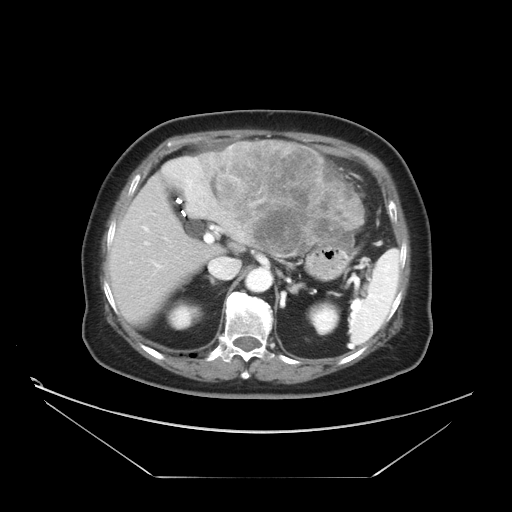
512x512 | CT slice

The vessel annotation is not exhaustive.
Segmented structures:
• liver tumor: left=216, top=141, right=364, bottom=257
• hepatic vessel: left=164, top=238, right=169, bottom=241